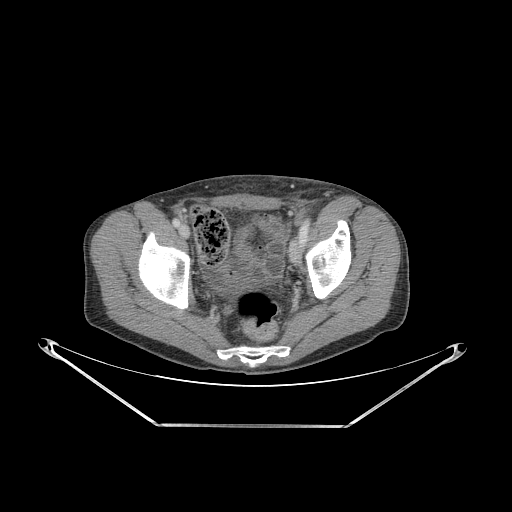 CT.
3 bone regions are bounded by [217,346,289,368], [139,232,189,308], [306,220,350,298].